Slice 360/654. CT.
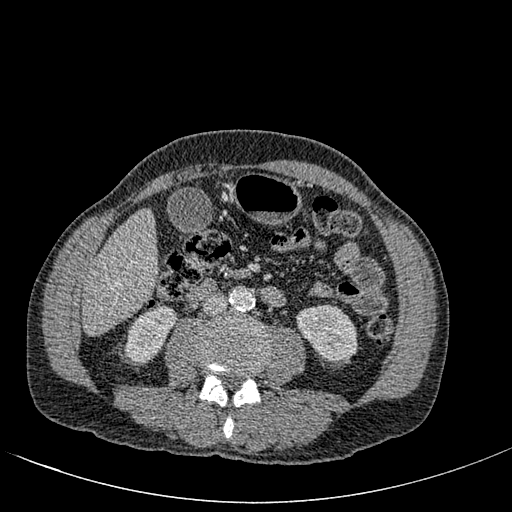 <segmentation>
  <liver>box=[81, 208, 156, 332]</liver>
  <kidney>box=[297, 305, 357, 360]; box=[125, 306, 176, 362]</kidney>
</segmentation>